Liver. Slice 28/82. Computed tomography.
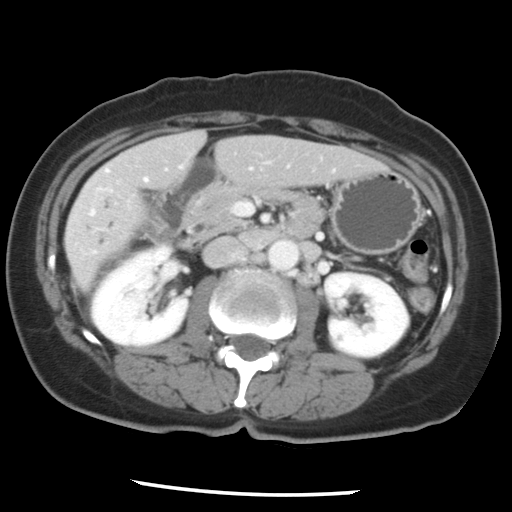
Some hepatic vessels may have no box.
Hepatic vessel: x1=105, y1=169, x2=107, y2=170.